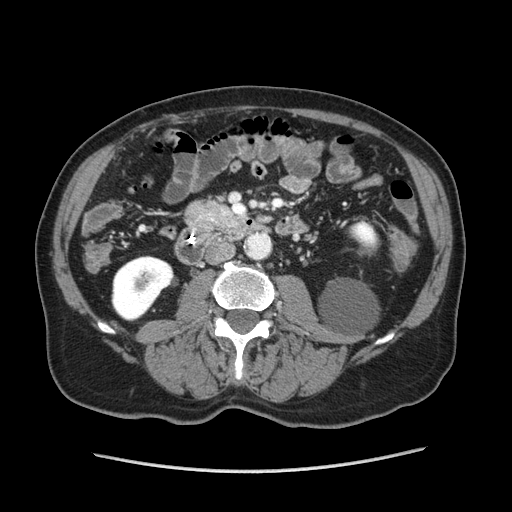

Computed tomography | Abdomen

{"pancreatic_tumor": [{"x1": 220, "y1": 214, "x2": 243, "y2": 234}], "pancreas": [{"x1": 186, "y1": 202, "x2": 241, "y2": 230}]}